FLAIR MR.
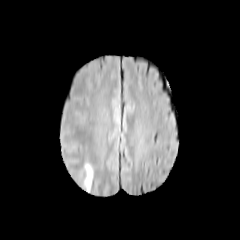
T1-weighted MR image.
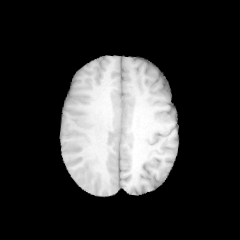
Post-contrast T1-weighted MR image.
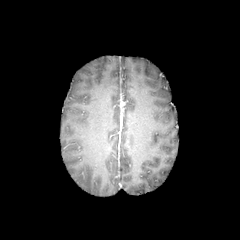
T2-weighted MR image.
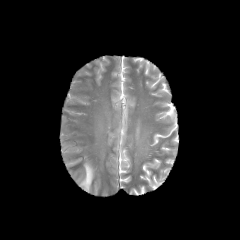
Image size 240x240. Brain.
Edema at {"x1": 80, "y1": 163, "x2": 93, "y2": 190}.